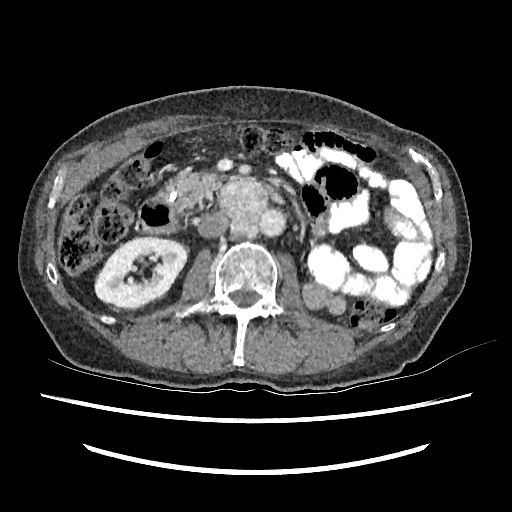

CT
Kidney = [x1=95, y1=237, x2=186, y2=307].